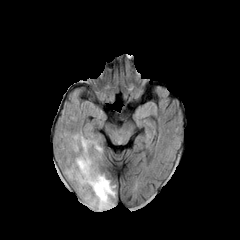
FLAIR MR.
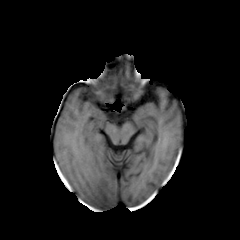
T1-weighted MR.
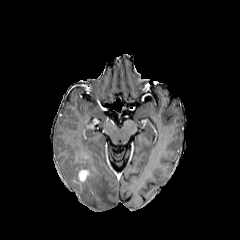
Post-contrast T1-weighted MRI of the same slice.
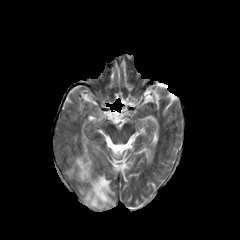
T2-weighted MR image.
Brain
The edema is at {"x1": 65, "y1": 137, "x2": 115, "y2": 210}. The enhancing tumor is at {"x1": 78, "y1": 167, "x2": 89, "y2": 183}.